CT scan slice

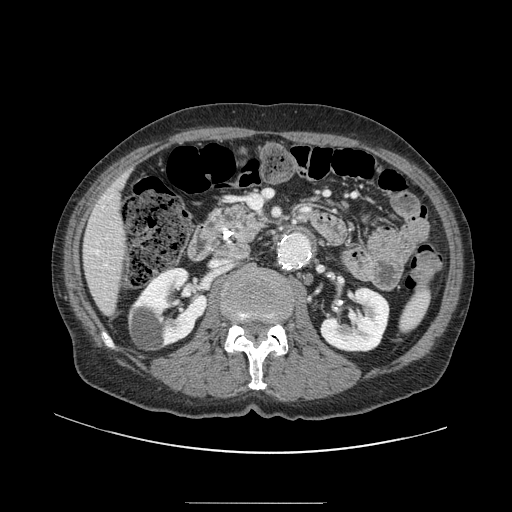

Segmented structures:
* pancreas: [x1=204, y1=204, x2=266, y2=242]